CT scan slice, Slice 424/537, Liver 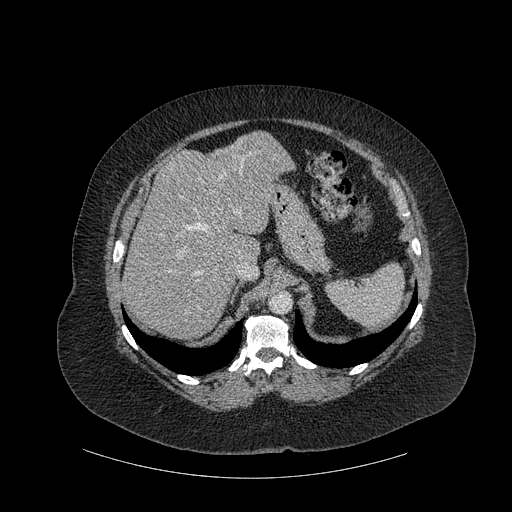

7 bone regions are located at 350,363,367,374; 178,375,198,384; 229,316,315,374; 113,241,123,261; 122,325,137,348; 410,304,421,328; 412,238,420,254. The liver is located at 122,131,291,339. 2 lung regions are located at 123,313,242,375; 293,293,416,367.